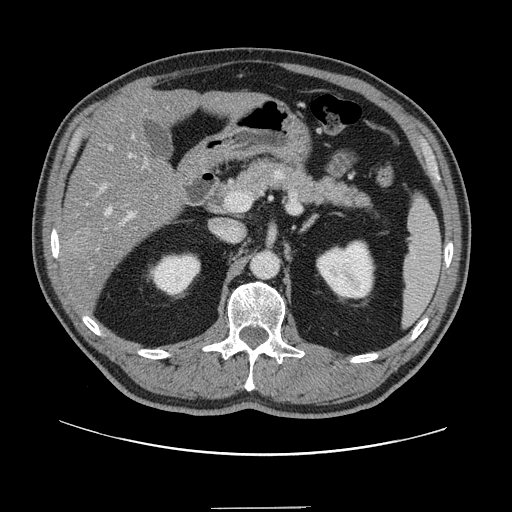
CT slice
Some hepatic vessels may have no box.
liver tumor: bbox(66, 229, 99, 251) | hepatic vessel: bbox(105, 207, 111, 214); bbox(86, 203, 88, 205); bbox(120, 212, 133, 225); bbox(143, 160, 147, 167); bbox(129, 154, 136, 157); bbox(110, 147, 112, 150); bbox(101, 184, 105, 191); bbox(133, 135, 134, 137)